CT | 512x512 px | Slice 74 of 154 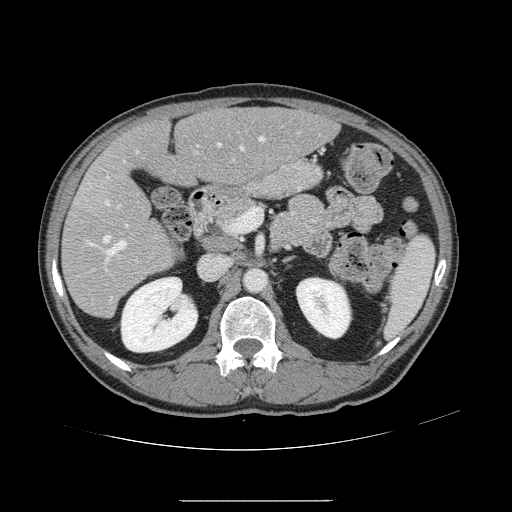
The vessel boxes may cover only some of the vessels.
<segmentation>
  <hepatic_vessel><bbox>87, 241, 94, 245</bbox>, <bbox>105, 200, 109, 204</bbox>, <bbox>103, 236, 109, 242</bbox>, <bbox>118, 205, 119, 207</bbox>, <bbox>135, 259, 136, 261</bbox>, <bbox>105, 241, 125, 259</bbox>, <bbox>126, 224, 127, 226</bbox>, <bbox>90, 185, 91, 187</bbox>, <bbox>136, 150, 137, 152</bbox>, <bbox>240, 146, 242, 149</bbox>, <bbox>107, 177, 109, 178</bbox>, <bbox>259, 136, 264, 140</bbox>, <bbox>218, 143, 220, 146</bbox>, <bbox>110, 296, 111, 298</bbox>, <bbox>105, 268, 106, 270</bbox></hepatic_vessel>
</segmentation>